FLAIR MR image.
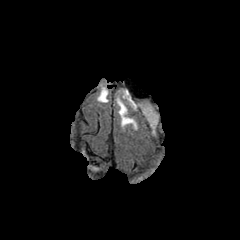
T1-weighted MR.
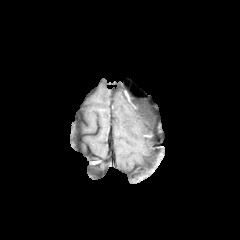
Post-contrast T1-weighted MR image.
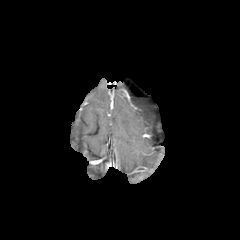
T2-weighted magnetic resonance.
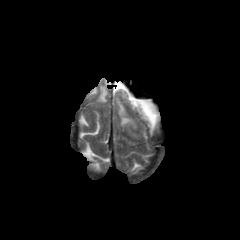
Edema: (115, 88, 157, 129), (97, 81, 107, 102).
Non-enhancing tumor core: (132, 101, 154, 120).